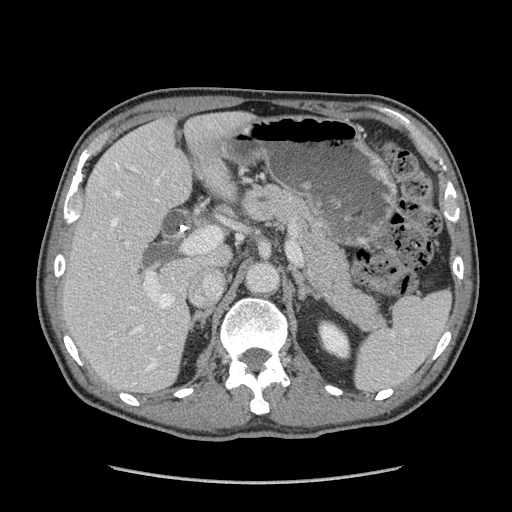
Computed tomography
The pancreas is bounded by (x1=239, y1=183, x2=386, y2=332).